CT image 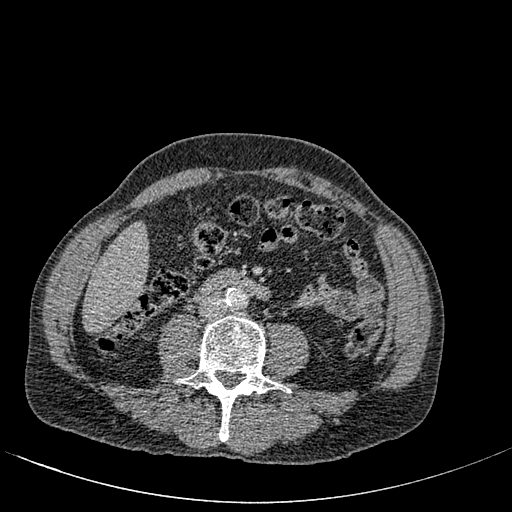 <segmentation>
  <liver>84:225:146:328</liver>
</segmentation>